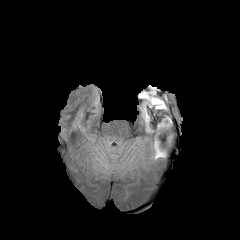
FLAIR magnetic resonance.
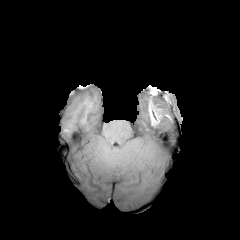
T1-weighted MR image of the same slice.
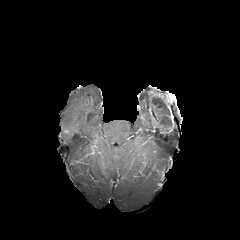
Post-contrast T1-weighted magnetic resonance of the same slice.
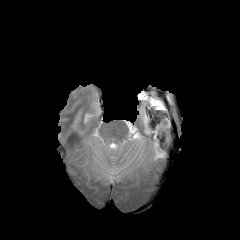
Same slice, T2-weighted MRI.
240x240 px.
* edema: bbox(94, 91, 171, 173)
* non-enhancing tumor core: bbox(149, 92, 160, 103)